FLAIR MR image.
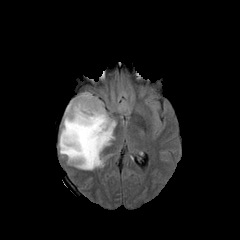
T1-weighted MRI.
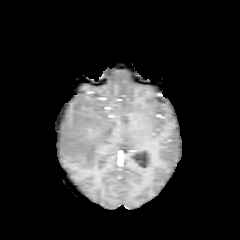
Post-contrast T1-weighted MR image.
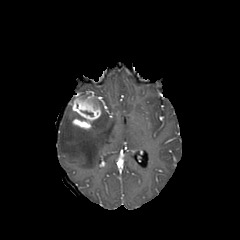
T2-weighted magnetic resonance.
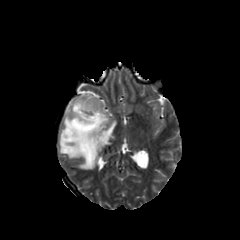
240x240 px; Brain
The edema appears at region(59, 105, 115, 169). The enhancing tumor is located at region(69, 95, 101, 128).